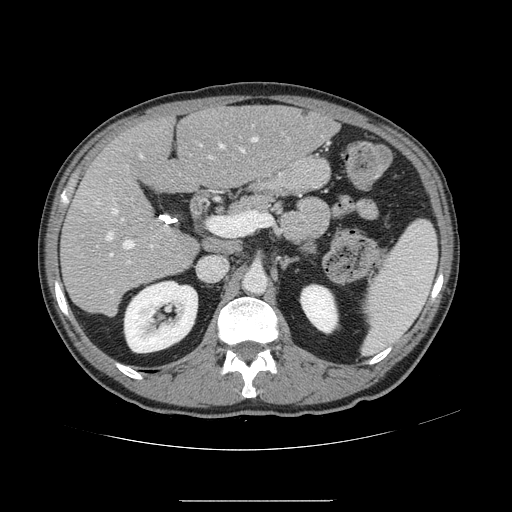
CT slice
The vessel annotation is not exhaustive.
hepatic vessel: <box>113,198,114,203</box>, <box>240,148,244,151</box>, <box>106,232,112,240</box>, <box>150,244,155,247</box>, <box>220,144,224,148</box>, <box>122,218,123,220</box>, <box>110,290,112,293</box>, <box>126,165,127,168</box>, <box>131,198,132,199</box>, <box>112,206,117,213</box>, <box>110,254,112,255</box>, <box>140,153,141,157</box>, <box>127,261,130,263</box>, <box>252,138,256,140</box>, <box>123,240,133,248</box>